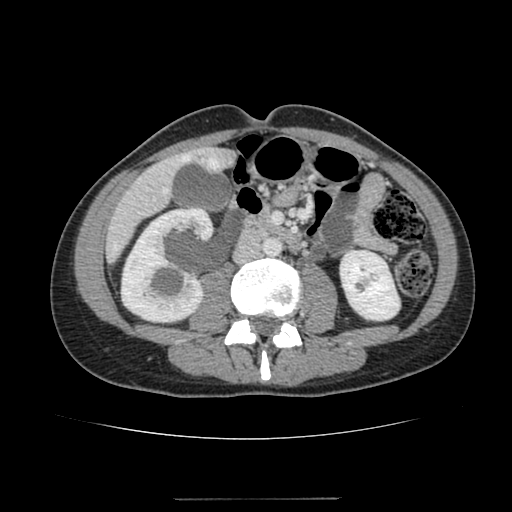 CT slice
The liver appears at [105, 146, 235, 263]. 2 kidney regions appear at [121, 209, 212, 321], [340, 251, 399, 319].